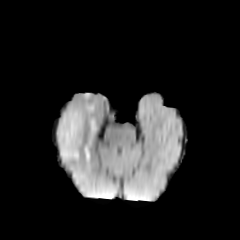
FLAIR MR.
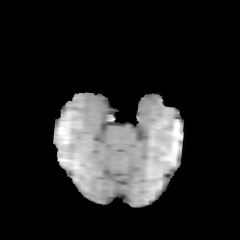
T1-weighted MRI.
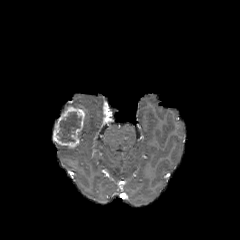
Post-contrast T1-weighted MRI.
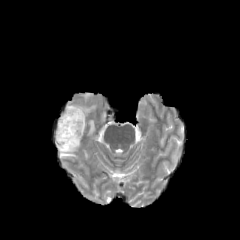
Same slice, T2-weighted MR image.
Brain
Edema: x1=75, y1=103, x2=95, y2=113; x1=79, y1=116, x2=95, y2=138; x1=58, y1=143, x2=79, y2=160.
Enhancing tumor: x1=52, y1=105, x2=86, y2=148.
Non-enhancing tumor core: x1=58, y1=111, x2=80, y2=142.